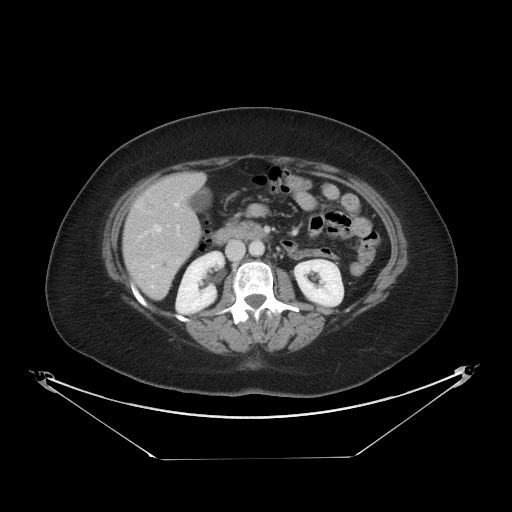
Computed tomography | Abdomen
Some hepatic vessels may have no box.
2 hepatic vessel regions are bounded by [155, 226, 160, 231], [151, 265, 153, 267].